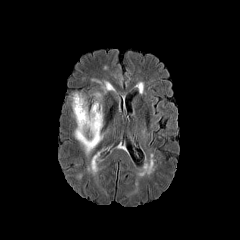
FLAIR magnetic resonance.
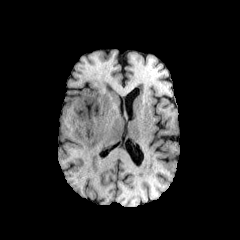
T1-weighted MR image.
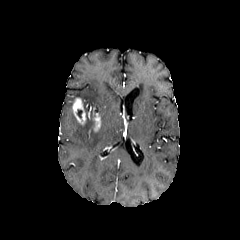
Post-contrast T1-weighted magnetic resonance.
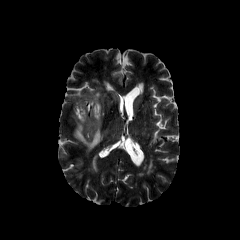
T2-weighted magnetic resonance.
{
  "enhancing_tumor": [
    "bbox(73, 98, 85, 123)",
    "bbox(91, 106, 100, 133)"
  ],
  "edema": [
    "bbox(75, 118, 101, 151)"
  ]
}